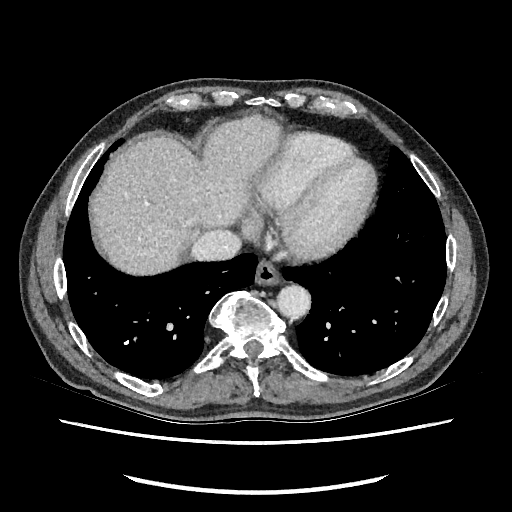 CT

Segmented structures:
• liver: 94,117,278,273